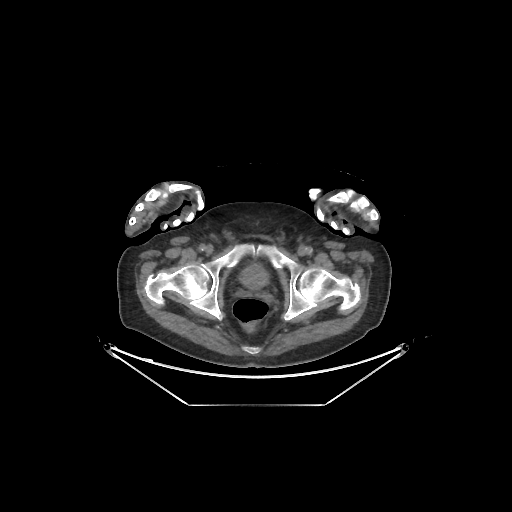 CT slice
<segmentation>
  <urinary_bladder>box=[238, 255, 269, 291]</urinary_bladder>
  <bone>box=[350, 197, 368, 210]; box=[309, 189, 320, 199]; box=[135, 184, 192, 211]; box=[144, 245, 254, 318]; box=[196, 190, 203, 209]; box=[365, 209, 378, 219]; box=[257, 245, 360, 319]; box=[185, 212, 193, 220]; box=[245, 347, 259, 353]; box=[328, 190, 354, 202]; box=[317, 208, 323, 220]</bone>
</segmentation>